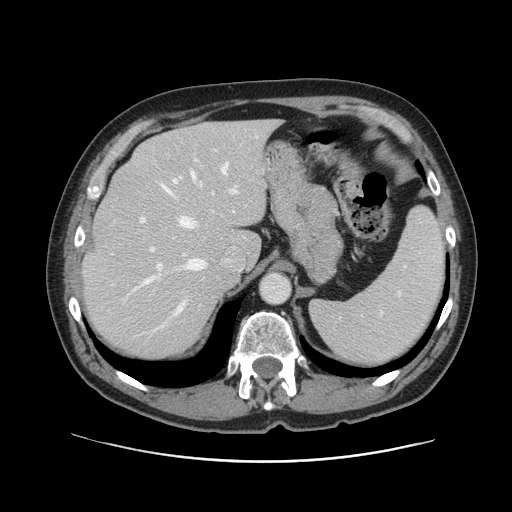
CT scan slice.

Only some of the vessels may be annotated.
The most prominent 15 hepatic vessel regions (of 18) appear at box=[140, 217, 145, 222]; box=[221, 162, 227, 172]; box=[150, 247, 153, 250]; box=[230, 189, 236, 193]; box=[194, 159, 197, 161]; box=[154, 324, 164, 330]; box=[185, 259, 205, 270]; box=[178, 176, 181, 178]; box=[173, 179, 177, 182]; box=[144, 273, 160, 283]; box=[191, 171, 195, 178]; box=[179, 216, 193, 227]; box=[173, 302, 184, 315]; box=[160, 183, 171, 193]; box=[157, 264, 161, 268].